Field of view 330x330 mm, 512x512 px, CT image, Slice index 503
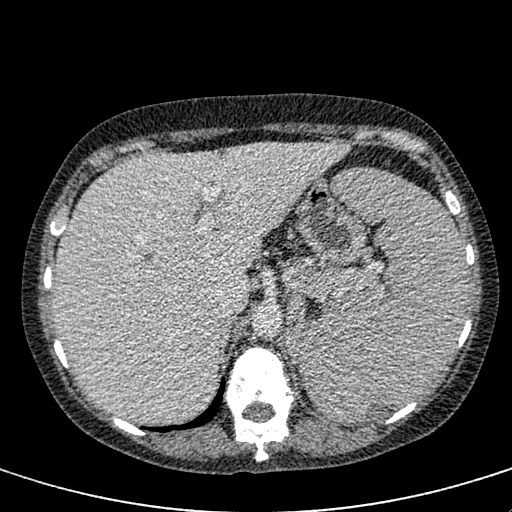

Liver — rect(52, 143, 349, 422).